CT scan slice. Image width 403 mm. Slice index 61. 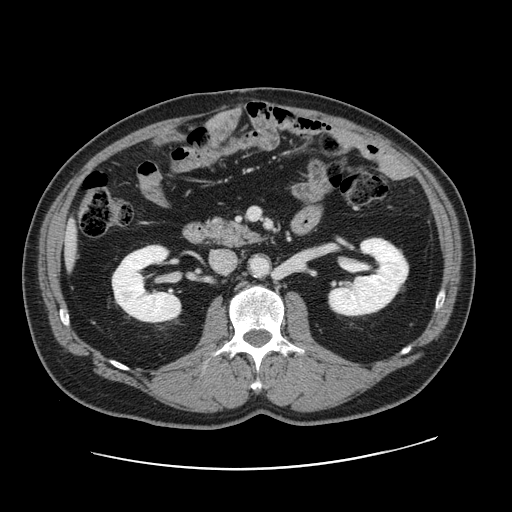 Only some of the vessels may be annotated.
Segmented structures:
* hepatic vessel: (66, 225, 74, 261)